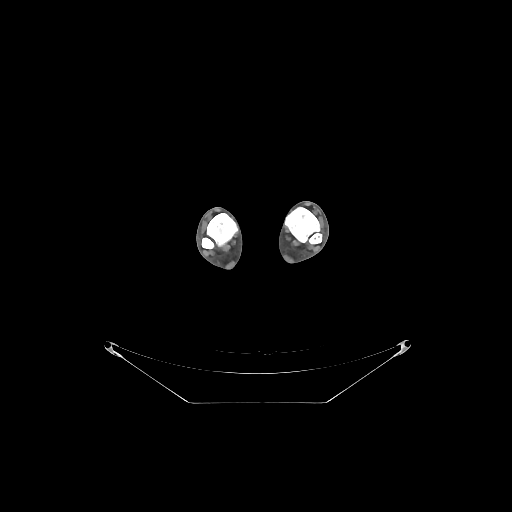

CT scan slice
Segmented structures:
- bone: 207,213,237,246; 202,237,213,248; 285,207,322,244